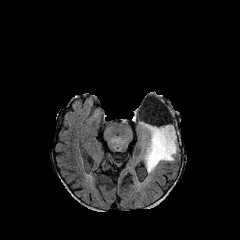
FLAIR MR image.
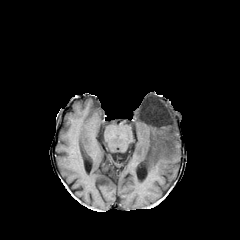
T1-weighted magnetic resonance of the same slice.
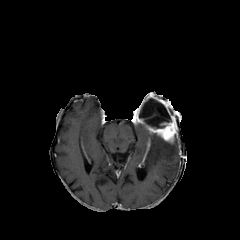
Same slice, post-contrast T1-weighted MR image.
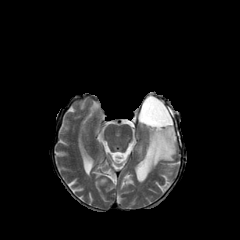
T2-weighted MRI of the same slice.
Head, Image size 240x240
The edema lies within bbox=[140, 127, 178, 173]. 2 enhancing tumor regions are bounded by bbox=[133, 110, 143, 123]; bbox=[144, 122, 177, 142]. The non-enhancing tumor core is bounded by bbox=[134, 94, 179, 128].